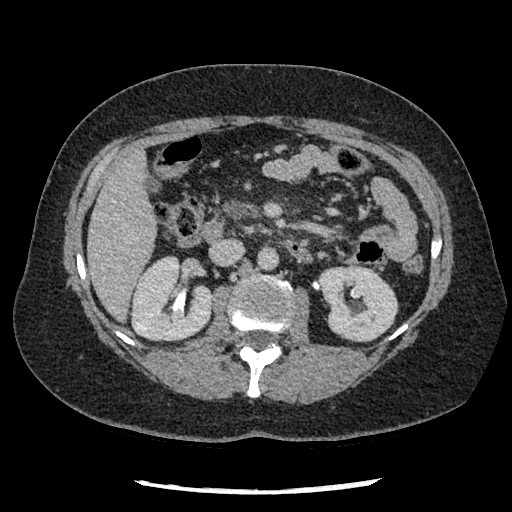

CT scan slice

Pancreas: [226,202,253,219].